Slice 117 of 155, Brain
FLAIR magnetic resonance.
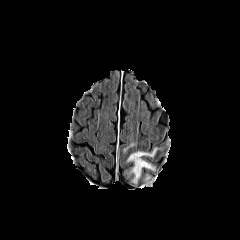
T1-weighted MRI.
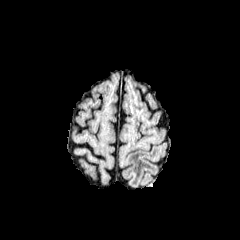
Post-contrast T1-weighted MR.
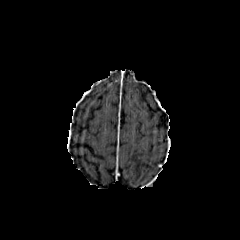
T2-weighted MR.
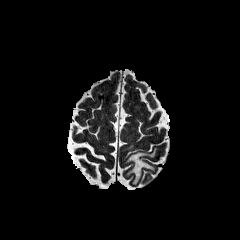
The edema lies within rect(127, 148, 157, 184).